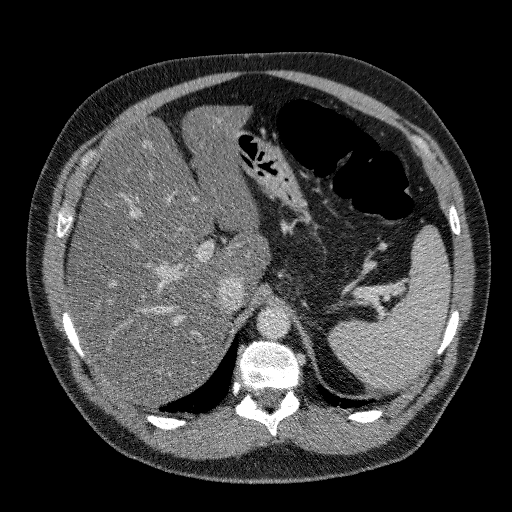

Computed tomography, Liver

<segmentation>
  <liver><box>68,105,269,406</box></liver>
</segmentation>